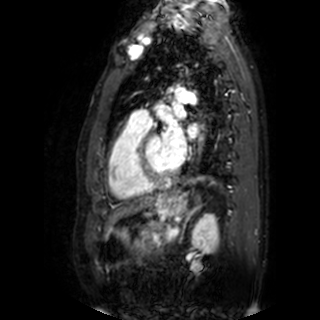
MRI. Cardiac.

3 left atrium regions are bounded by bbox=[187, 124, 198, 137]; bbox=[162, 122, 187, 166]; bbox=[176, 110, 186, 118].